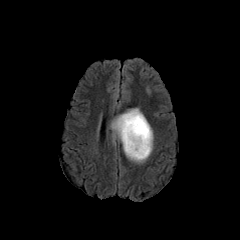
FLAIR magnetic resonance.
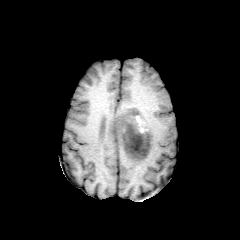
T1-weighted MR.
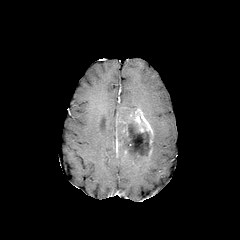
Same slice, post-contrast T1-weighted MR.
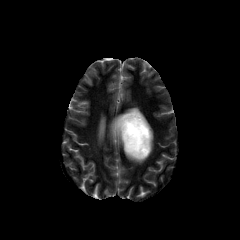
T2-weighted MR image of the same slice.
* edema: [110,114,119,147], [124,130,154,163]
* enhancing tumor: [116,109,152,147]
* non-enhancing tumor core: [118,121,150,158], [120,108,135,120]